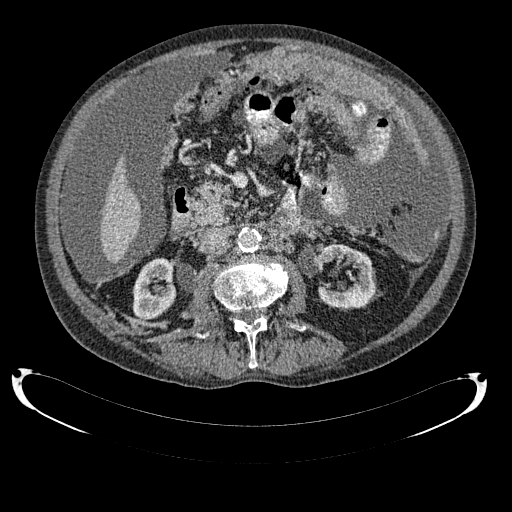 CT image.
Annotated regions:
* liver: <box>101,156,140,262</box>
* kidney: <box>315,244,375,308</box>, <box>133,258,175,319</box>